CT scan slice, Abdomen, Slice index 66
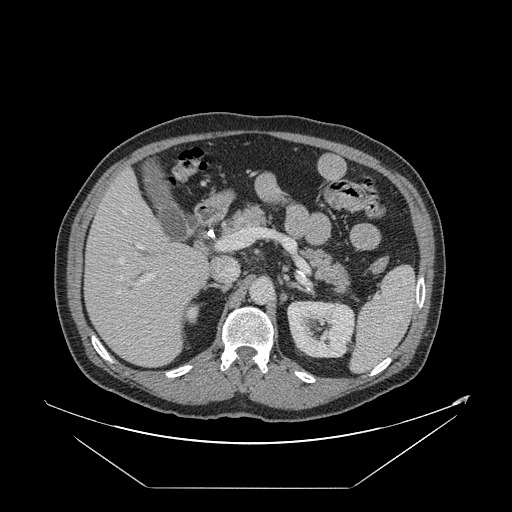
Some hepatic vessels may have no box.
{"hepatic_vessel": ["123,211,125,214", "217,233,236,249", "137,245,142,249", "120,259,123,263", "142,339,145,340", "137,274,153,284", "119,277,121,279"]}